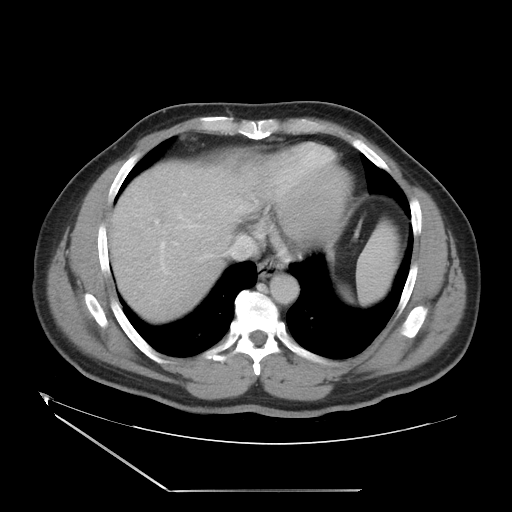
Abdomen, CT image
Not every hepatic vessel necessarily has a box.
hepatic_vessel:
  - 160,243,164,251
  - 224,236,255,259
  - 183,193,186,195
  - 155,220,158,222
  - 176,214,197,228
  - 172,241,177,244
  - 215,224,217,229
  - 208,254,212,256